Computed tomography; Abdomen

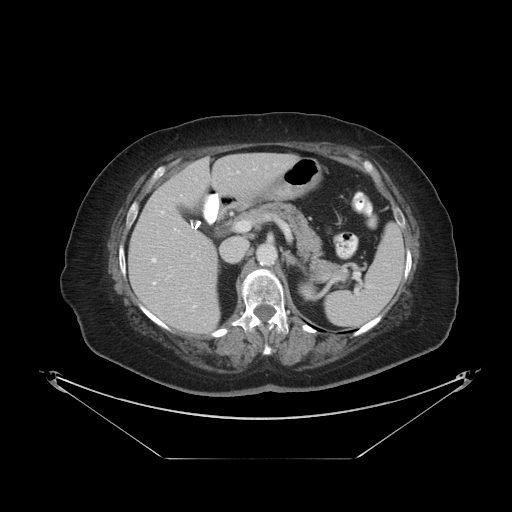

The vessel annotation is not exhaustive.
6 hepatic vessel regions are bounded by (left=151, top=257, right=156, bottom=262), (left=152, top=281, right=156, bottom=285), (left=161, top=211, right=163, bottom=212), (left=237, top=171, right=238, bottom=172), (left=231, top=238, right=246, bottom=255), (left=194, top=305, right=195, bottom=307).